CT
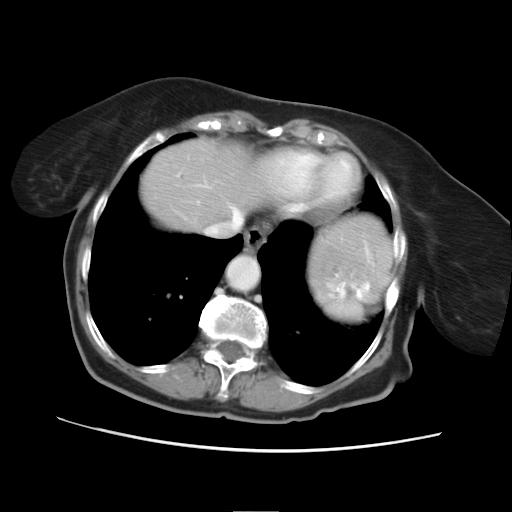 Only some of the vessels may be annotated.
Hepatic vessel = x1=205 y1=206 x2=242 y2=234.